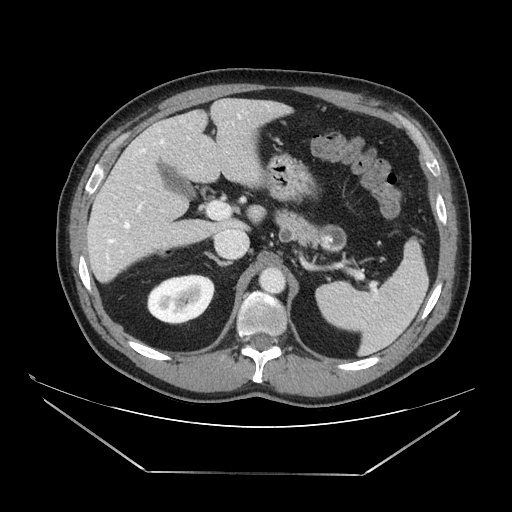 CT slice

Pancreas at [274,207,334,248].
Pancreatic tumor at [320,225,346,251].